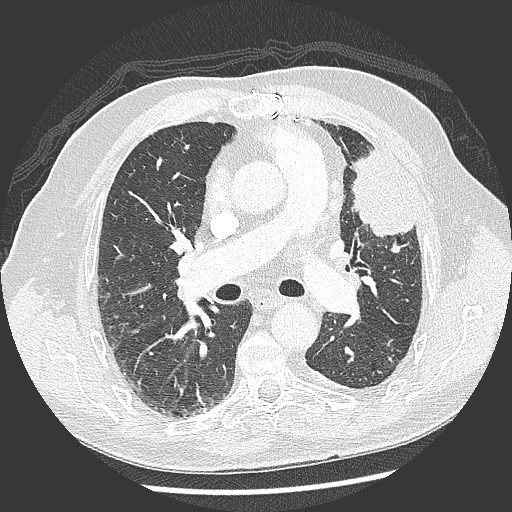
CT slice. 512x512. Lung. lung tumor: x1=350, y1=150, x2=414, y2=235